Chest, CT slice, 512x512
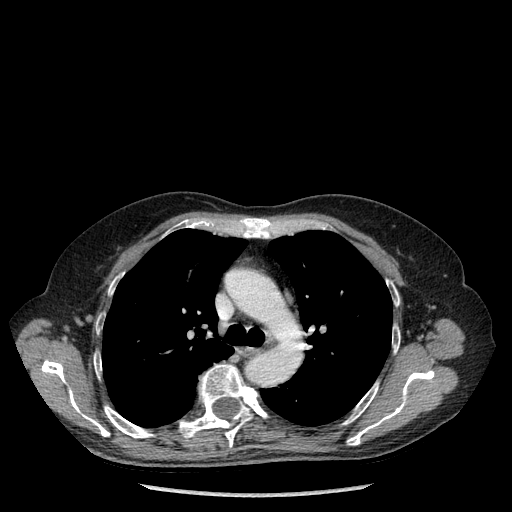
Bone: [x1=175, y1=219, x2=196, y2=227], [x1=342, y1=382, x2=378, y2=424], [x1=93, y1=354, x2=101, y2=378], [x1=104, y1=406, x2=154, y2=438], [x1=347, y1=370, x2=434, y2=445], [x1=392, y1=325, x2=400, y2=353], [x1=233, y1=218, x2=281, y2=238], [x1=41, y1=359, x2=109, y2=436], [x1=386, y1=279, x2=399, y2=306], [x1=167, y1=364, x2=267, y2=447], [x1=108, y1=277, x2=117, y2=295], [x1=96, y1=316, x2=102, y2=333].
Lung: [x1=261, y1=230, x2=392, y2=425], [x1=102, y1=229, x2=264, y2=427].